Image size 512x512 | Field of view 365x365 mm | CT slice

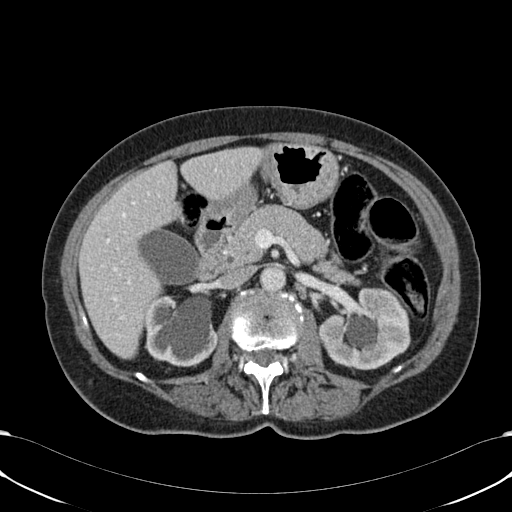
{"kidney": ["[x1=319, y1=289, x2=409, y2=369]", "[x1=145, y1=281, x2=219, y2=365]"], "liver": ["[x1=79, y1=148, x2=263, y2=357]"]}